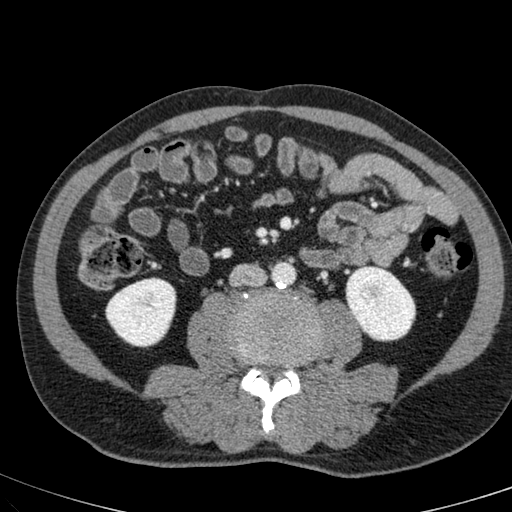
Abdomen. CT scan slice. 512x512. {
  "kidney": [
    "(x1=347, y1=267, x2=414, y2=339)",
    "(x1=107, y1=279, x2=174, y2=345)"
  ]
}